Field of view 350 mm wide, 0.70 mm slice spacing. CT image.

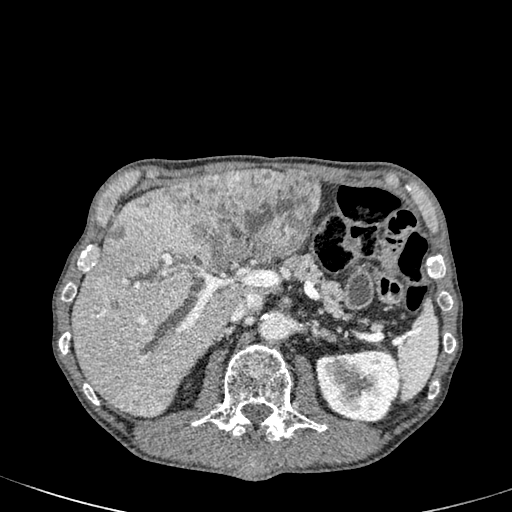

Kidney at (left=315, top=351, right=403, bottom=420).
Focal liver lesion at (left=141, top=196, right=151, bottom=207), (left=108, top=225, right=123, bottom=238), (left=166, top=169, right=319, bottom=270), (left=135, top=395, right=148, bottom=406).
Liver at (left=71, top=184, right=247, bottom=416).